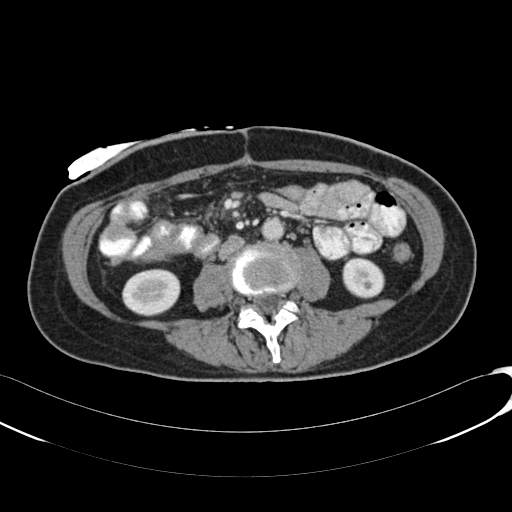
CT image | Abdomen | 512x512

Kidney = [123,270,178,314], [344,259,382,296].